FLAIR magnetic resonance.
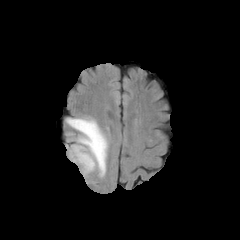
T1-weighted MR image.
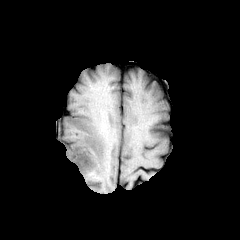
Post-contrast T1-weighted MR.
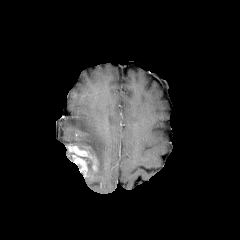
T2-weighted MR image.
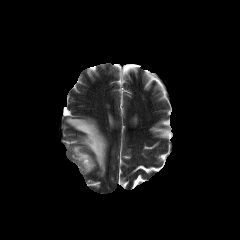
Edema: bounding box x1=66 y1=118 x2=107 y2=175.
Enhancing tumor: bounding box x1=67 y1=144 x2=95 y2=175.